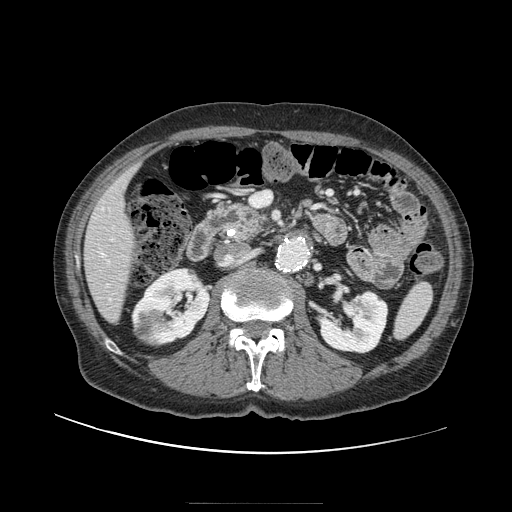
CT scan slice. 512x512 px.

pancreas:
  - left=204, top=202, right=269, bottom=242